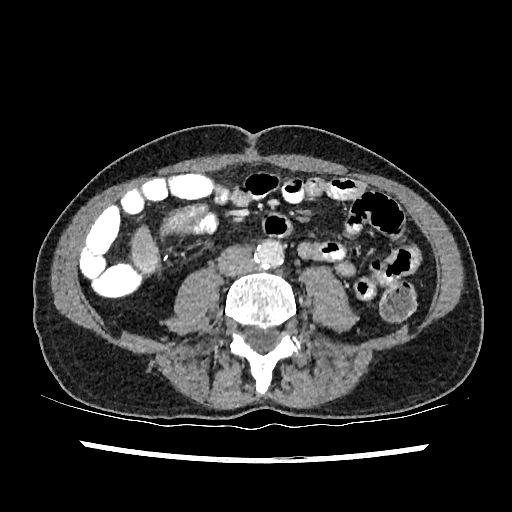
CT slice
• liver: [x1=132, y1=227, x2=158, y2=273]